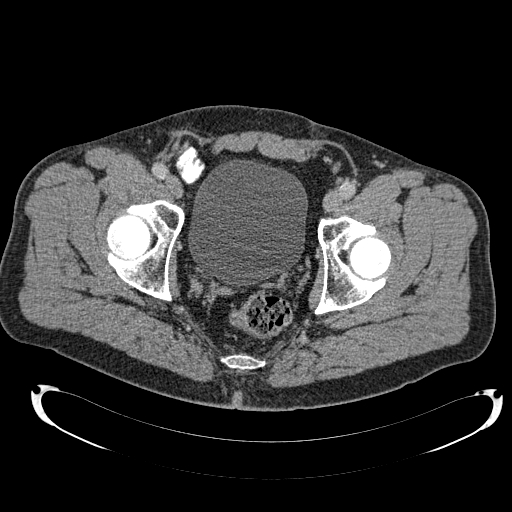

CT scan slice
Urinary bladder — [188,159,307,286].